Slice 59 of 155
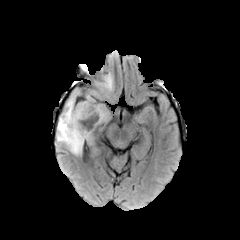
FLAIR MR image.
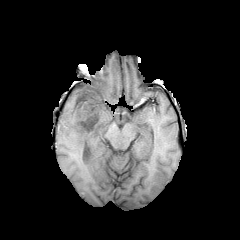
T1-weighted MR image.
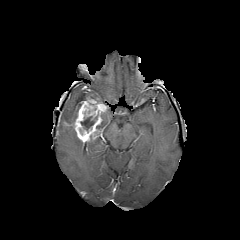
Post-contrast T1-weighted MR image.
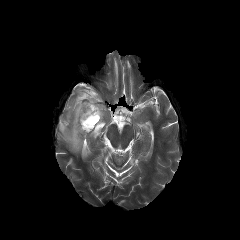
T2-weighted MR image of the same slice.
3 edema regions are located at [x1=94, y1=74, x2=113, y2=98], [x1=100, y1=109, x2=111, y2=128], [x1=56, y1=91, x2=83, y2=154]. The enhancing tumor is located at [x1=74, y1=96, x2=106, y2=143]. 2 non-enhancing tumor core regions are bounded by [x1=74, y1=90, x2=103, y2=121], [x1=80, y1=116, x2=97, y2=130].